512x512. CT.

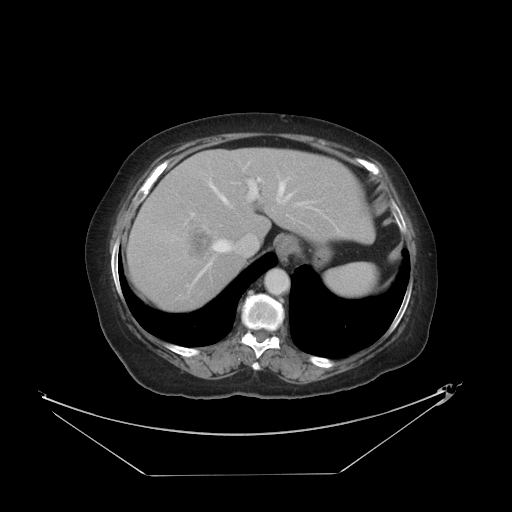
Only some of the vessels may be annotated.
7 hepatic vessel regions are bounded by box=[213, 235, 257, 254]; box=[220, 195, 228, 204]; box=[248, 178, 259, 199]; box=[209, 182, 215, 190]; box=[193, 268, 205, 283]; box=[277, 182, 290, 202]; box=[298, 203, 303, 204]. The liver tumor is located at box=[186, 222, 213, 251].